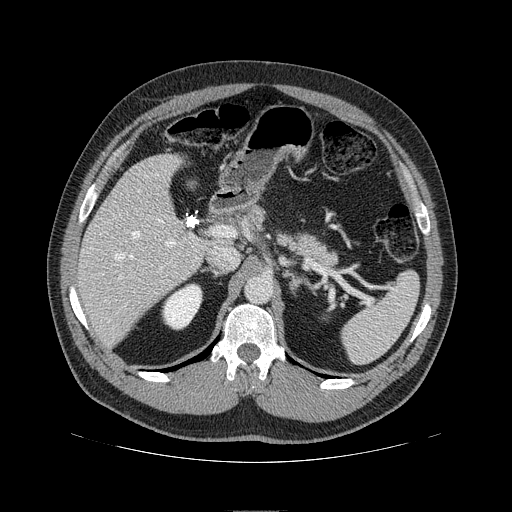
CT
pancreas: 240:206:265:225, 277:231:336:267